FLAIR magnetic resonance.
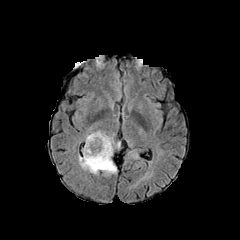
T1-weighted magnetic resonance.
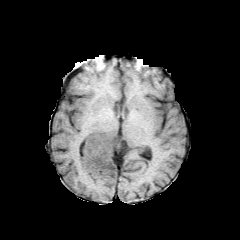
Post-contrast T1-weighted MRI.
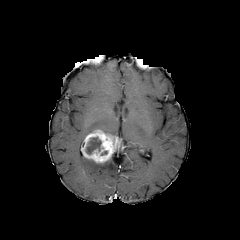
T2-weighted MRI.
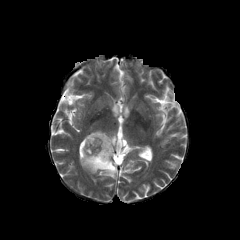
Enhancing tumor at <box>81,130,123,163</box>.
Edema at <box>128,144,139,159</box>, <box>78,155,117,176</box>.
Non-enhancing tumor core at <box>87,138,101,153</box>.